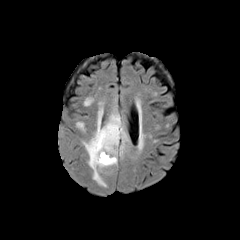
FLAIR MRI.
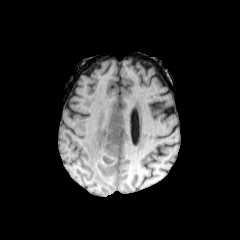
T1-weighted MRI.
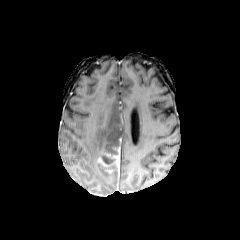
Same slice, post-contrast T1-weighted MRI.
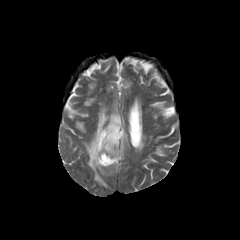
T2-weighted magnetic resonance.
The enhancing tumor appears at [96, 147, 120, 174]. The edema is bounded by [82, 103, 129, 187]. The non-enhancing tumor core lies within [99, 145, 120, 164].